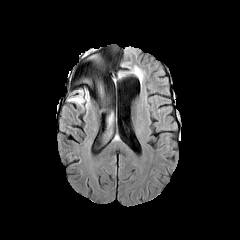
FLAIR MR image.
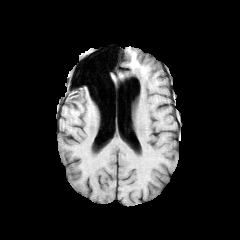
Same slice, T1-weighted magnetic resonance.
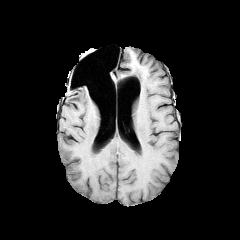
Post-contrast T1-weighted MR of the same slice.
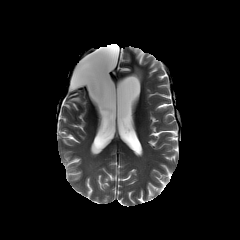
T2-weighted MRI.
Head
2 edema regions are bounded by [70, 88, 89, 107], [94, 78, 113, 123].